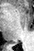
Medial temporal lobe, 34x51, MR image
Segmented structures:
• posterior hippocampus: (9, 42, 18, 44)